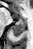
Medial temporal lobe | Magnetic resonance | 33x49

Segmented structures:
* posterior hippocampus: [11,22,25,36]
* anterior hippocampus: [18,17,25,21], [12,14,15,16]